Field of view 240x240 mm
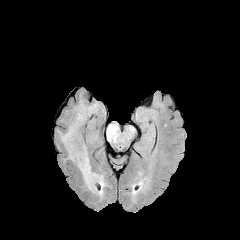
FLAIR magnetic resonance.
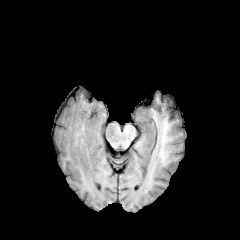
T1-weighted MRI.
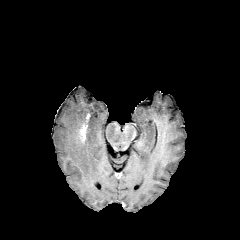
Same slice, post-contrast T1-weighted MRI.
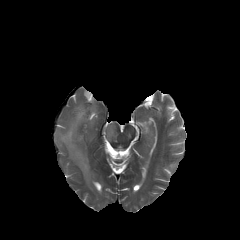
Same slice, T2-weighted MRI.
Segmented structures:
- edema: 61:104:106:197, 106:124:115:140
- enhancing tumor: 79:126:85:140